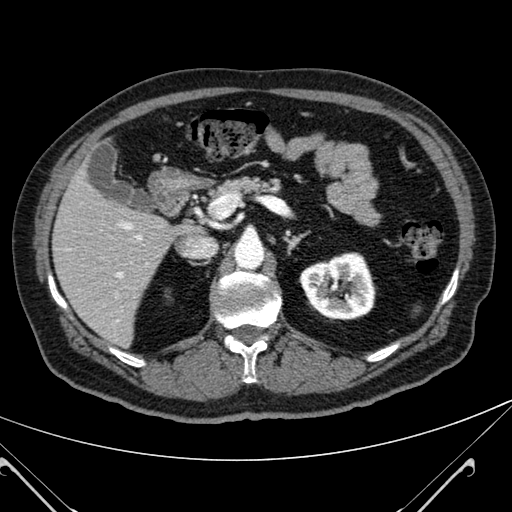

CT
{"liver": ["(49, 178, 202, 349)"], "kidney": ["(301, 254, 373, 318)"]}